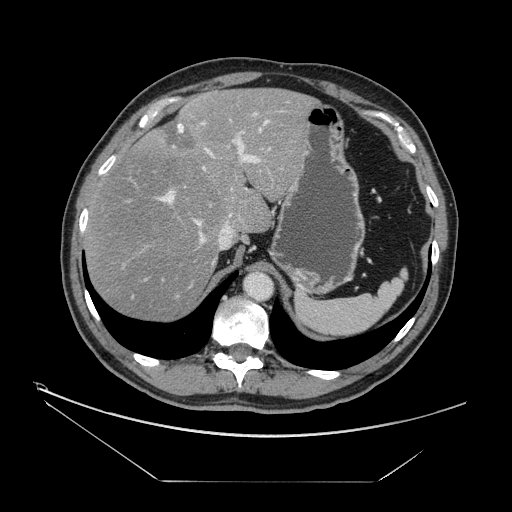 512x512; CT image; Liver
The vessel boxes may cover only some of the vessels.
Hepatic vessel: bounding box bbox(226, 223, 228, 227); bbox(259, 128, 261, 130); bbox(196, 221, 200, 224); bbox(202, 122, 204, 124); bbox(206, 149, 211, 155); bbox(200, 233, 204, 241); bbox(203, 167, 205, 169); bbox(265, 120, 268, 123); bbox(233, 139, 258, 161); bbox(241, 131, 243, 132); bbox(159, 192, 173, 202).
Liver tumor: bounding box bbox(164, 122, 195, 152).